Brain
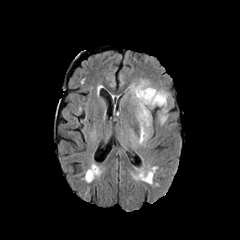
FLAIR MR image.
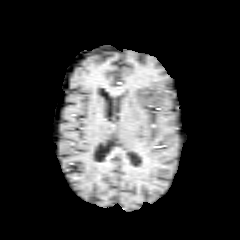
Same slice, T1-weighted MR image.
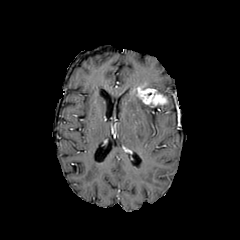
Post-contrast T1-weighted magnetic resonance of the same slice.
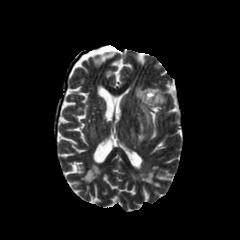
Same slice, T2-weighted MR image.
The enhancing tumor is bounded by 138, 89, 165, 104. The edema is bounded by 129, 81, 169, 143.